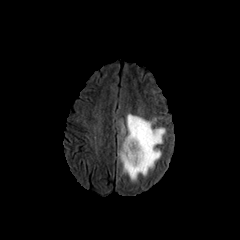
FLAIR MR.
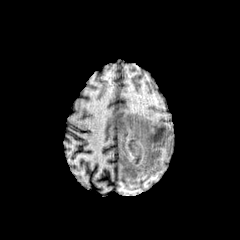
T1-weighted magnetic resonance.
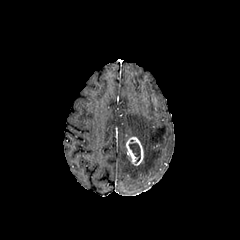
Post-contrast T1-weighted MRI of the same slice.
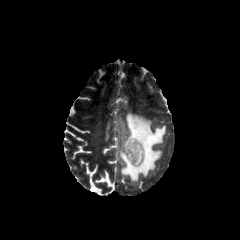
T2-weighted MR of the same slice.
Brain
Non-enhancing tumor core = x1=129 y1=143 x2=140 y2=162.
Enhancing tumor = x1=125 y1=137 x2=143 y2=164.
Edema = x1=118 y1=113 x2=167 y2=183.